Head; Image size 240x240
FLAIR MR image.
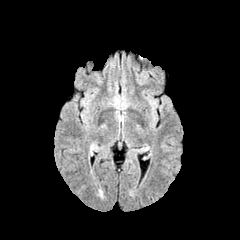
T1-weighted magnetic resonance.
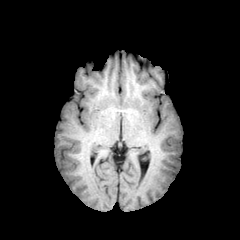
Post-contrast T1-weighted MRI.
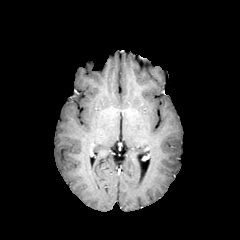
T2-weighted magnetic resonance.
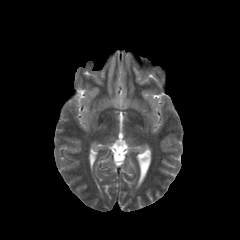
The edema appears at box=[113, 95, 128, 109].